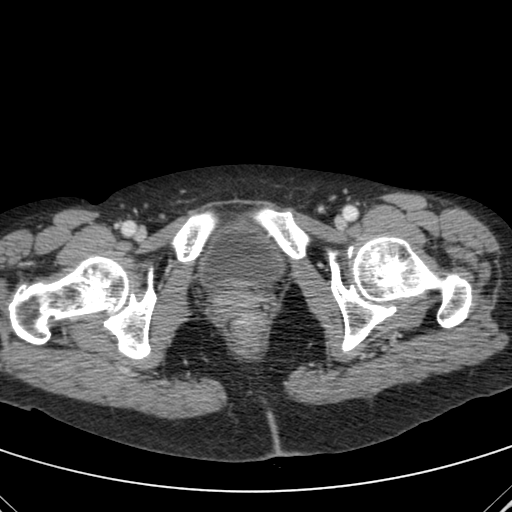
CT.

Urinary bladder — left=196, top=217, right=291, bottom=289.